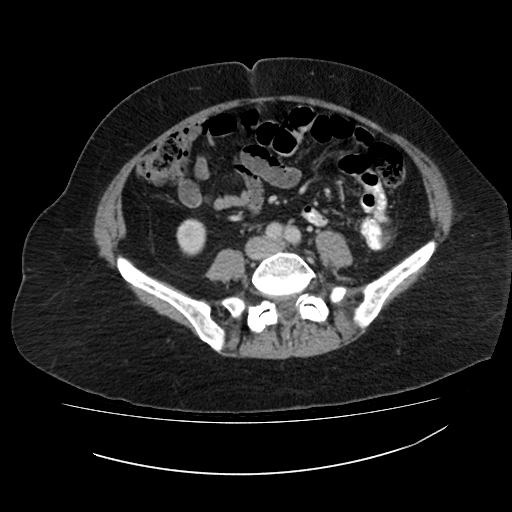
Abdomen | CT slice
The kidney is bounded by (left=177, top=219, right=205, bottom=254).